CT slice. Abdomen. 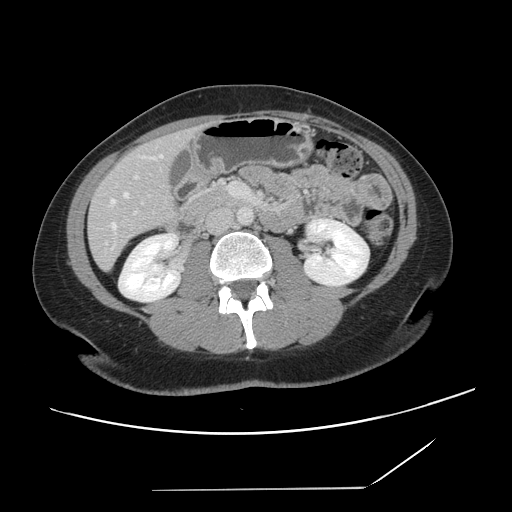
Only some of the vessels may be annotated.
9 hepatic vessel regions are located at box=[111, 246, 113, 249]; box=[124, 193, 128, 197]; box=[134, 176, 137, 178]; box=[145, 157, 156, 159]; box=[110, 199, 114, 206]; box=[159, 154, 161, 157]; box=[134, 212, 136, 213]; box=[105, 242, 107, 243]; box=[111, 223, 116, 235].